Slice index 248; CT image; Abdomen

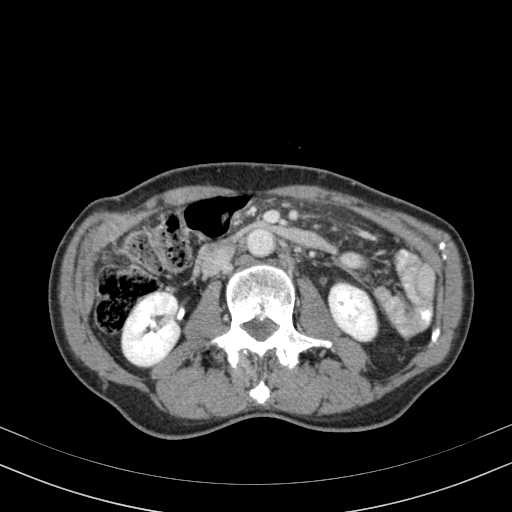
Kidney: bounding box x1=329, y1=284, x2=376, y2=340; x1=122, y1=292, x2=178, y2=365.